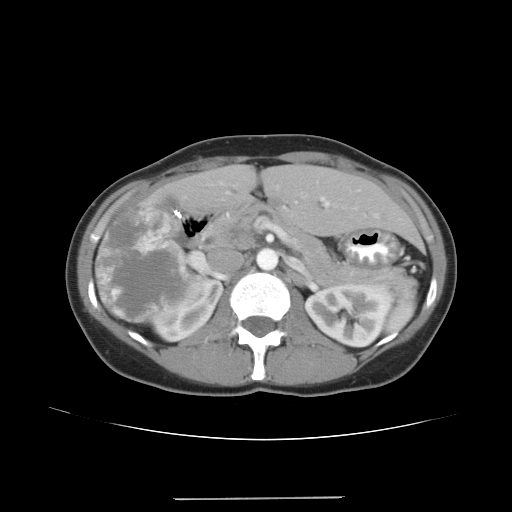
Computed tomography. Pancreas: bounding box region(207, 204, 416, 298).
Pancreatic tumor: bounding box region(222, 222, 253, 247).